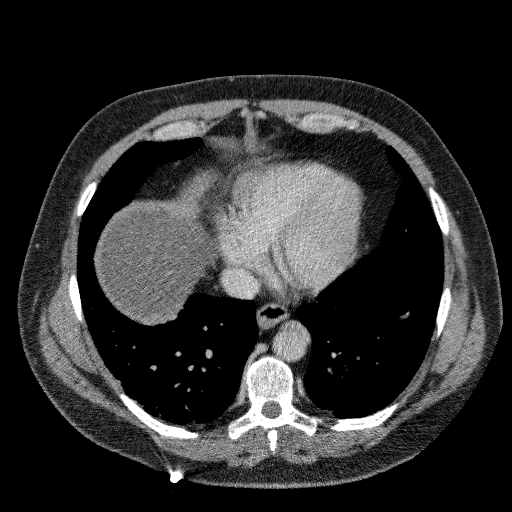

CT scan slice | 512x512
liver: 97:202:206:322